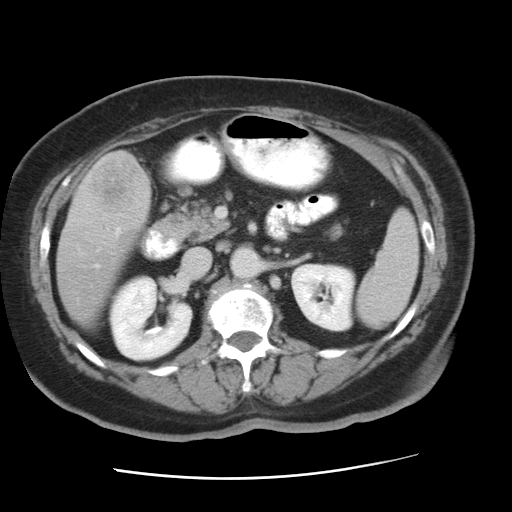

CT image

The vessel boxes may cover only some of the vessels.
Hepatic vessel = x1=115, y1=227, x2=119, y2=233; x1=95, y1=264, x2=97, y2=266.
Liver tumor = x1=88, y1=158, x2=139, y2=210.